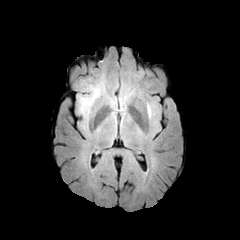
FLAIR MR image.
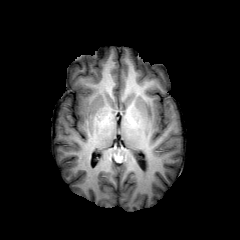
T1-weighted MR.
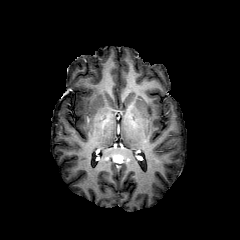
Same slice, post-contrast T1-weighted MR image.
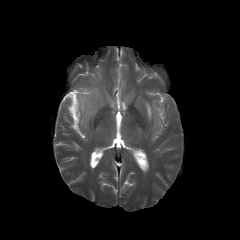
T2-weighted MR image.
edema: (x1=147, y1=103, x2=152, y2=118)